240x240 px; Field of view 240 mm wide, 1.00 mm slice spacing
FLAIR MR image.
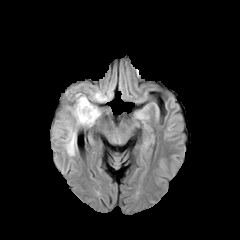
T1-weighted MR image.
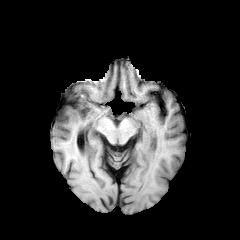
Post-contrast T1-weighted magnetic resonance.
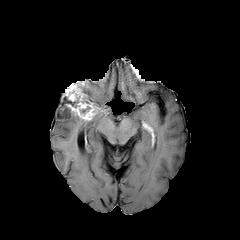
T2-weighted MRI.
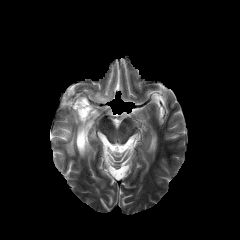
The enhancing tumor appears at {"x1": 65, "y1": 84, "x2": 97, "y2": 120}. 2 non-enhancing tumor core regions appear at {"x1": 64, "y1": 93, "x2": 76, "y2": 106}, {"x1": 77, "y1": 82, "x2": 96, "y2": 105}. 2 edema regions are located at {"x1": 87, "y1": 86, "x2": 107, "y2": 105}, {"x1": 55, "y1": 106, "x2": 100, "y2": 155}.